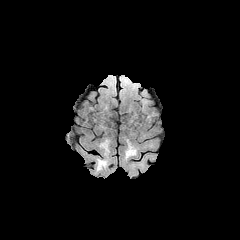
FLAIR magnetic resonance.
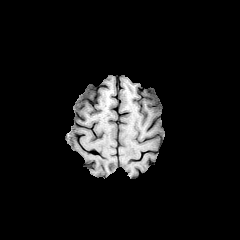
T1-weighted MRI.
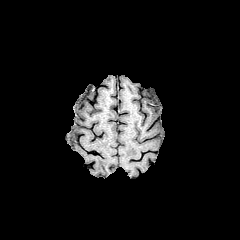
Post-contrast T1-weighted MR image.
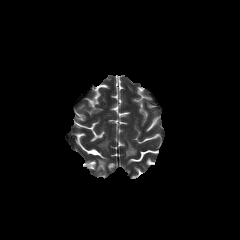
T2-weighted magnetic resonance.
Image size 240x240; Head
• edema: [x1=96, y1=159, x2=105, y2=172]